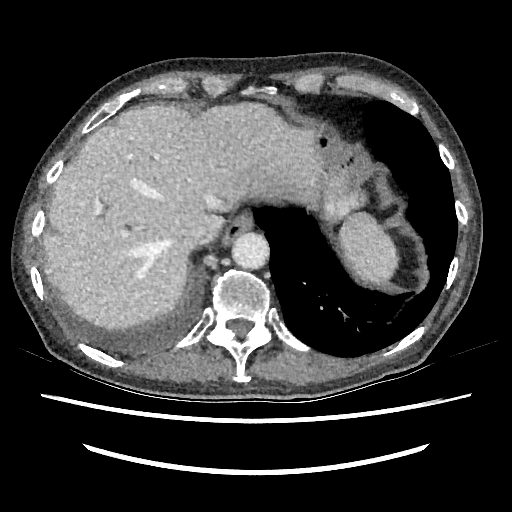
CT scan slice

Annotated regions:
• liver: (42,103,321,328)